240x240 px; Field of view 240x240 mm
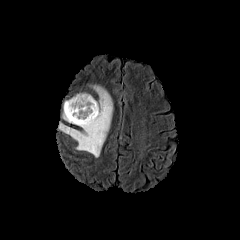
FLAIR MRI.
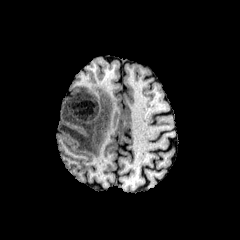
Same slice, T1-weighted MR.
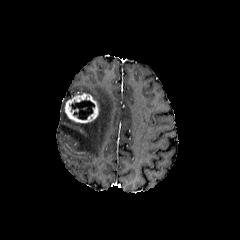
Same slice, post-contrast T1-weighted magnetic resonance.
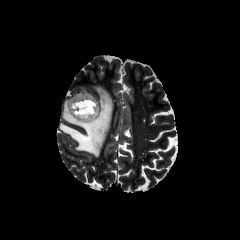
T2-weighted magnetic resonance of the same slice.
The enhancing tumor lies within [x1=64, y1=92, x2=99, y2=123]. The non-enhancing tumor core appears at [x1=69, y1=97, x2=95, y2=119]. 2 edema regions appear at [x1=57, y1=83, x2=113, y2=157], [x1=62, y1=111, x2=75, y2=124].